CT image | Image size 512x512 | Image width 366 mm | Abdomen
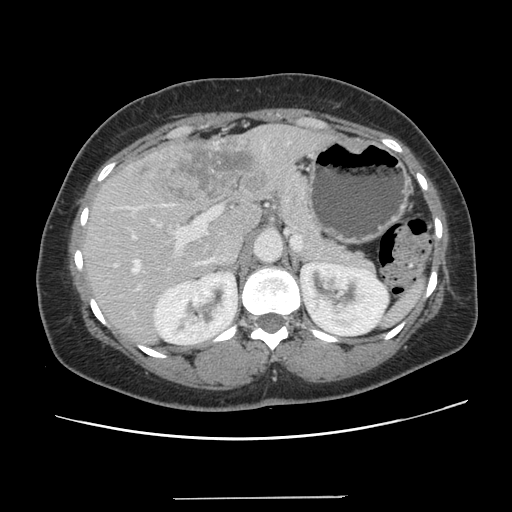

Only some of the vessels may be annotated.
10 hepatic vessel regions are located at left=151, top=219, right=154, bottom=221; left=132, top=235, right=136, bottom=238; left=123, top=207, right=137, bottom=211; left=175, top=206, right=221, bottom=250; left=157, top=224, right=160, bottom=226; left=114, top=264, right=117, bottom=266; left=133, top=260, right=140, bottom=272; left=171, top=204, right=173, bottom=205; left=162, top=204, right=165, bottom=206; left=137, top=287, right=139, bottom=289. The liver tumor is bounded by left=134, top=137, right=268, bottom=202.